Abdomen. CT scan slice. 512x512 px. 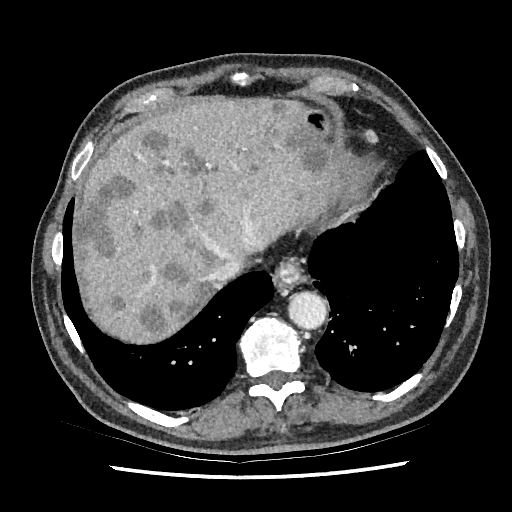

13 hepatic lesion regions are bounded by (x1=285, y1=124, x2=332, y2=171), (x1=150, y1=198, x2=213, y2=234), (x1=112, y1=295, x2=125, y2=309), (x1=75, y1=174, x2=137, y2=257), (x1=251, y1=101, x2=262, y2=112), (x1=250, y1=159, x2=258, y2=170), (x1=271, y1=101, x2=287, y2=115), (x1=140, y1=304, x2=168, y2=335), (x1=137, y1=130, x2=167, y2=153), (x1=131, y1=221, x2=143, y2=239), (x1=196, y1=247, x2=216, y2=263), (x1=159, y1=262, x2=214, y2=319), (x1=153, y1=148, x2=217, y2=179). The liver is at (x1=74, y1=100, x2=329, y2=343).